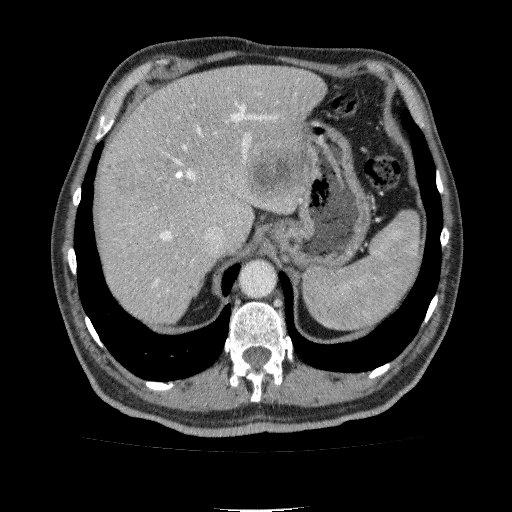 CT image
2 focal liver lesion regions are located at rect(246, 144, 312, 200); rect(116, 177, 135, 193). The liver is located at rect(97, 67, 325, 326).